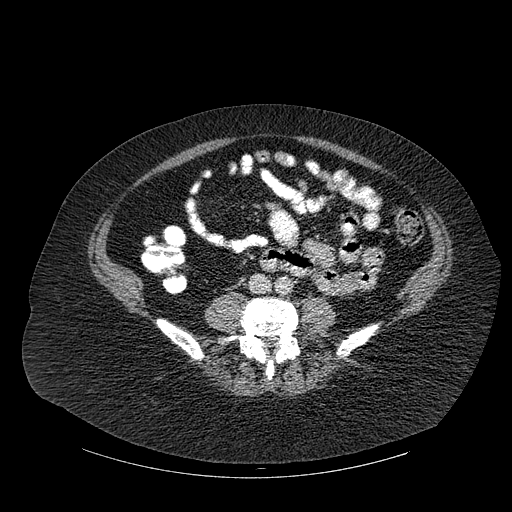

CT slice, 512x512
3 bone regions are bounded by x1=337 y1=325 x2=378 y2=356, x1=157 y1=319 x2=203 y2=359, x1=232 y1=298 x2=299 y2=379.